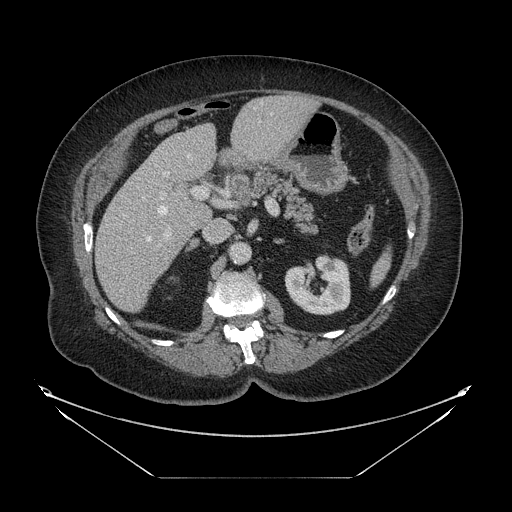

CT; Image size 512x512

pancreas: (250, 170, 315, 233)